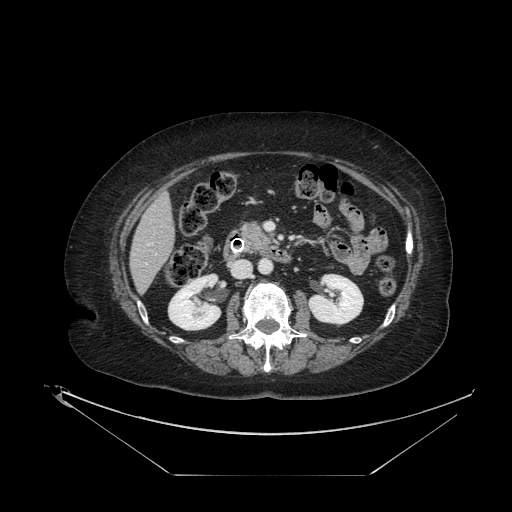

CT scan slice. Image size 512x512. The pancreas appears at (x1=241, y1=222, x2=271, y2=251).